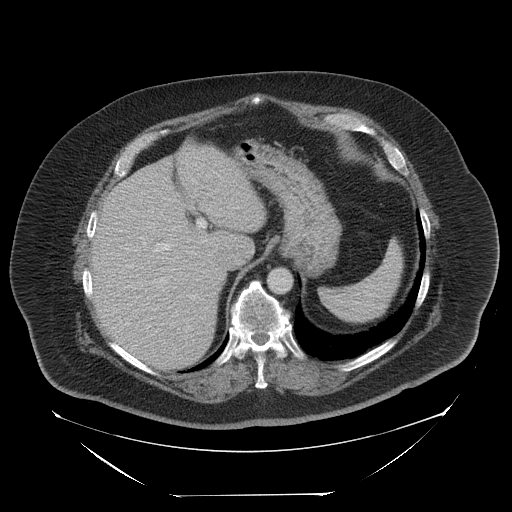

Abdomen, 512x512 px, CT slice

spleen:
  - box=[318, 239, 403, 321]